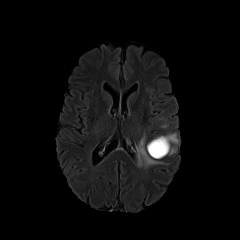
FLAIR MRI.
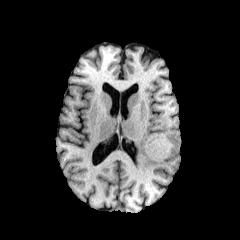
Same slice, T1-weighted MR.
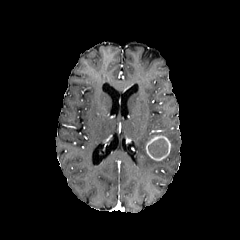
Post-contrast T1-weighted MR of the same slice.
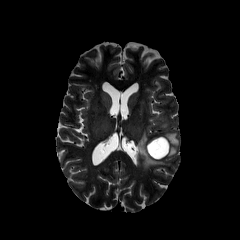
T2-weighted MR.
Image size 240x240; Head
{"enhancing_tumor": ["[145,135,171,160]"], "non-enhancing_tumor_core": ["[148,137,168,158]"], "edema": ["[165,131,178,154]", "[136,130,168,169]", "[157,115,174,128]"]}